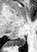
MRI slice, 37x52 px, Medial temporal lobe
Annotated regions:
- posterior hippocampus: (10,36,24,45)